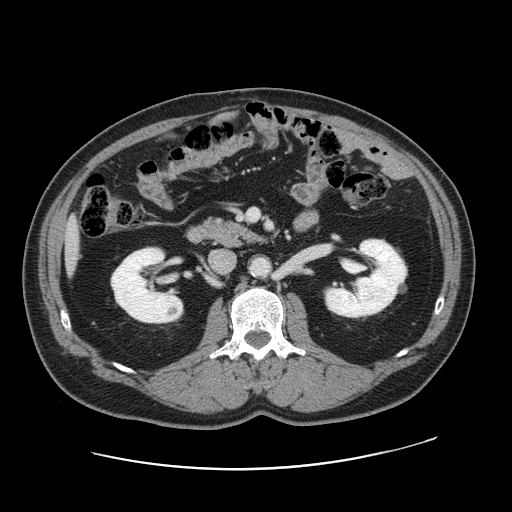
CT | Image size 512x512 | Liver

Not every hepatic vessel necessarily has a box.
Hepatic vessel at rect(69, 220, 74, 228).